FLAIR MRI.
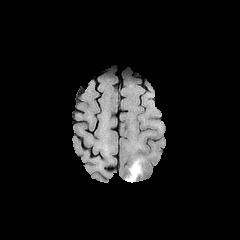
T1-weighted MR image.
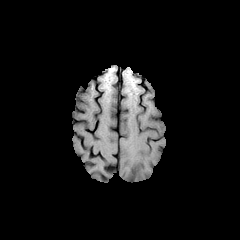
Post-contrast T1-weighted MRI.
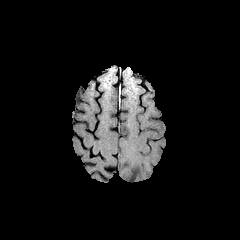
T2-weighted MR.
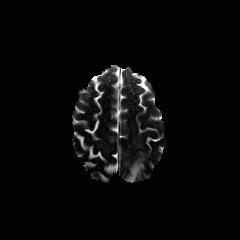
Head
<segmentation>
  <edema>bbox=[125, 160, 141, 182]</edema>
</segmentation>